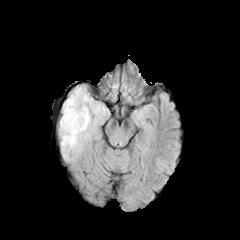
FLAIR magnetic resonance.
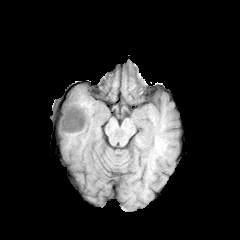
T1-weighted magnetic resonance.
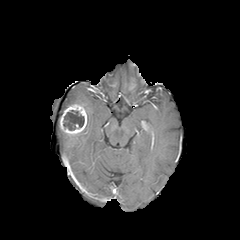
Post-contrast T1-weighted MRI.
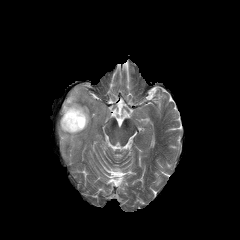
T2-weighted MR image of the same slice.
240x240 px
Edema at [59, 86, 107, 160].
Enhancing tumor at [60, 104, 86, 134].
Non-enhancing tumor core at [63, 110, 84, 130].